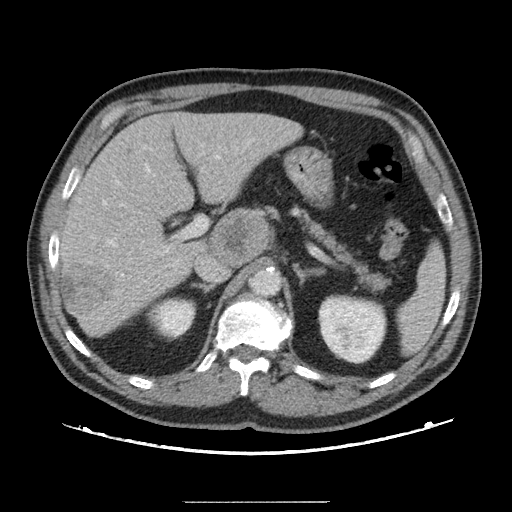

CT image | Abdomen
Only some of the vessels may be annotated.
The liver tumor appears at [62,261,114,314]. 11 hepatic vessel regions are located at [140,280,147,283], [155,247,170,254], [170,273,173,274], [106,239,117,246], [247,141,250,143], [149,149,153,151], [159,156,161,157], [146,164,149,171], [216,156,219,157], [165,274,168,275], [154,271,159,273].